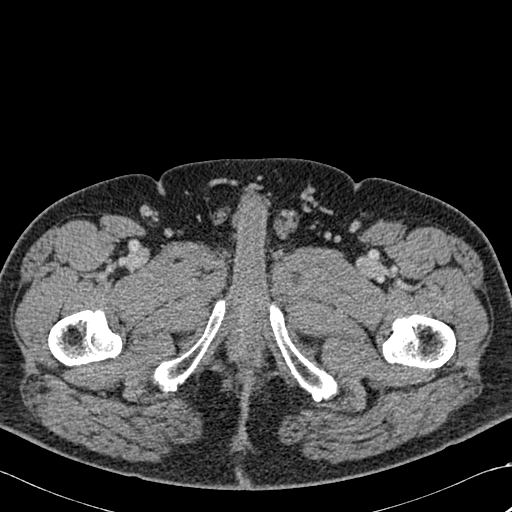 CT image; 512x512
4 bone regions are bounded by [270, 305, 336, 400], [154, 301, 225, 390], [382, 314, 455, 368], [48, 310, 121, 365].